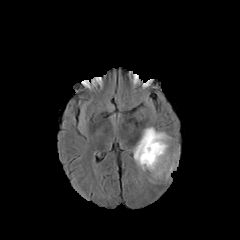
FLAIR magnetic resonance.
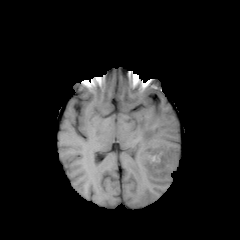
T1-weighted MR image.
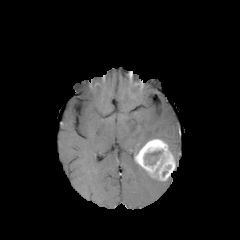
Post-contrast T1-weighted MR image.
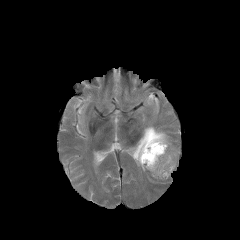
T2-weighted MR of the same slice.
Brain
The enhancing tumor is bounded by l=134, t=139, r=175, b=181. The non-enhancing tumor core is bounded by l=147, t=151, r=161, b=160. 2 edema regions are located at l=173, t=146, r=179, b=164; l=131, t=125, r=173, b=152.